Head, Field of view 240 mm wide, 1.00 mm slice spacing
FLAIR MRI.
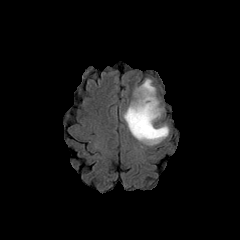
T1-weighted MR.
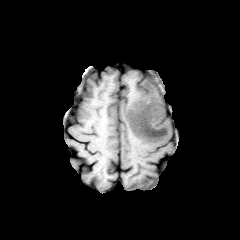
Post-contrast T1-weighted MR.
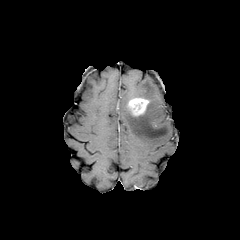
T2-weighted MRI.
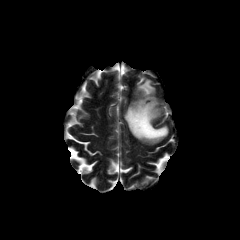
enhancing_tumor:
  - x1=128, y1=98, x2=149, y2=116
edema:
  - x1=123, y1=79, x2=169, y2=144